512x512 px. CT scan slice. Liver. Slice 33 of 47.
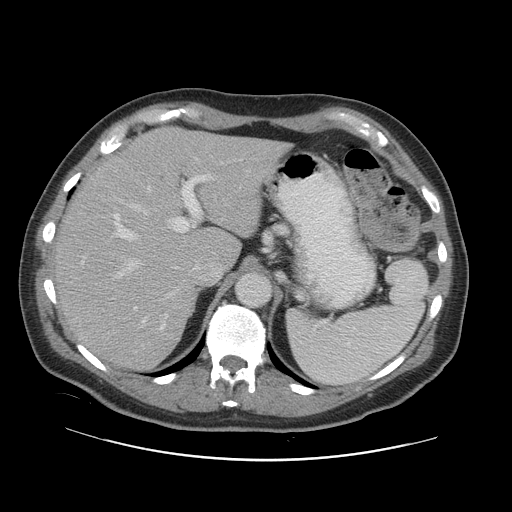 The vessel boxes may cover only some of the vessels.
7 hepatic vessel regions are located at 221,162,222,163; 193,221,194,226; 113,214,138,240; 144,210,146,213; 134,307,136,309; 183,174,211,219; 175,218,189,231.